CT, Field of view 410 mm wide, 1.50 mm slice spacing, Slice index 109

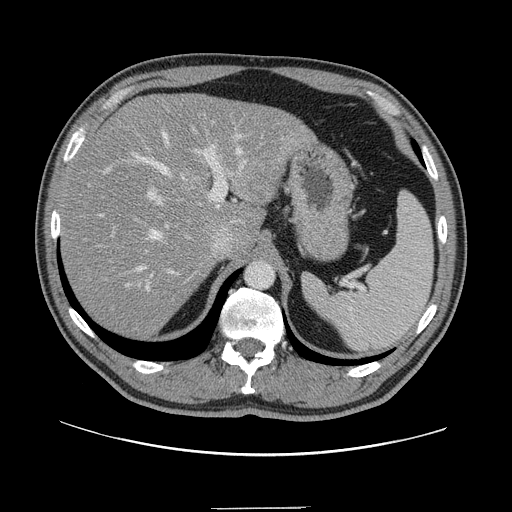 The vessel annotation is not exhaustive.
Liver tumor — 231 168 276 198.
Principal 15 of 20 hepatic vessel regions — 228 172 231 175, 151 273 153 276, 138 282 149 291, 150 231 161 239, 137 267 144 270, 236 135 240 138, 104 168 110 173, 167 270 173 273, 148 189 161 204, 163 130 168 142, 240 159 247 167, 126 284 130 286, 236 149 240 154, 198 145 226 201, 132 153 168 173.